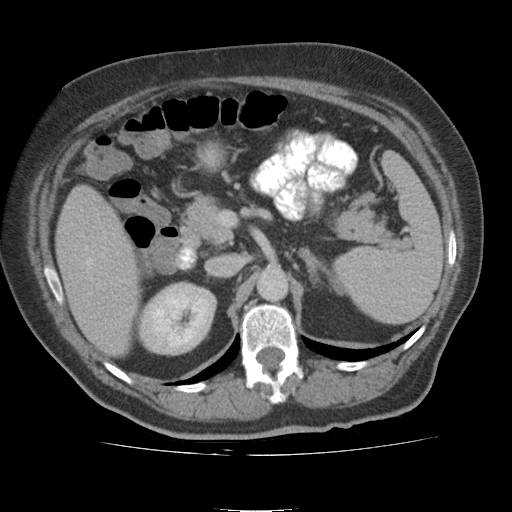

Abdomen, Computed tomography

{"kidney": ["(left=142, top=285, right=211, bottom=348)"], "liver": ["(left=56, top=195, right=136, bottom=353)"]}